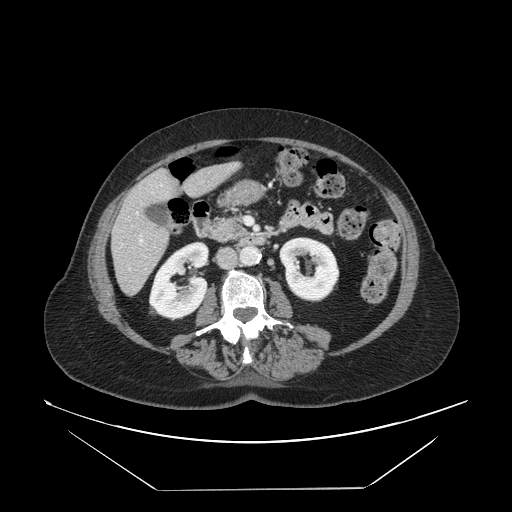 CT | 512x512
pancreas: 203,214,246,243